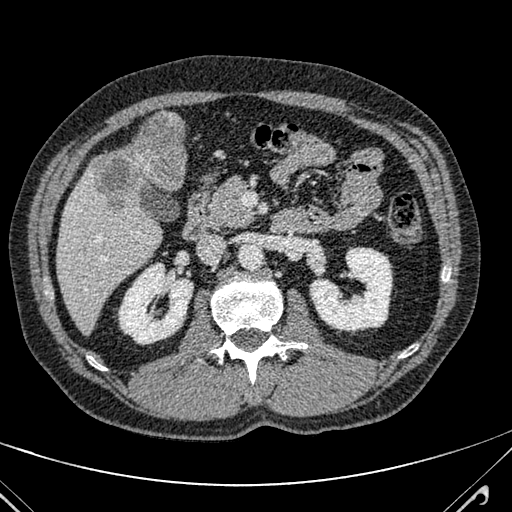
CT slice
- focal liver lesion: (x1=93, y1=113, x2=185, y2=209)
- liver: (x1=58, y1=158, x2=160, y2=332)